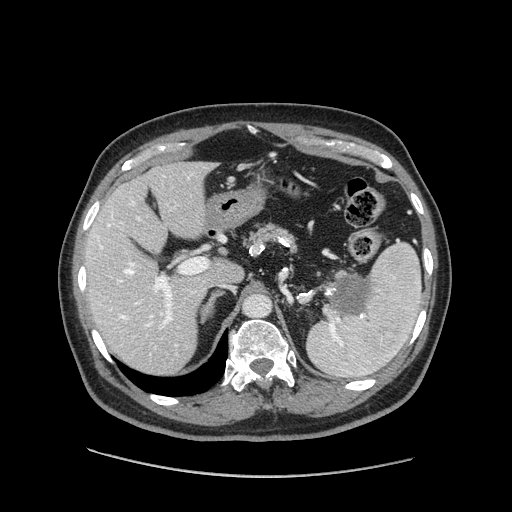

CT slice
pancreas: x1=243 y1=224 x2=294 y2=248, x1=365 y1=281 x2=369 y2=306 | pancreatic tumor: x1=330 y1=275 x2=366 y2=313